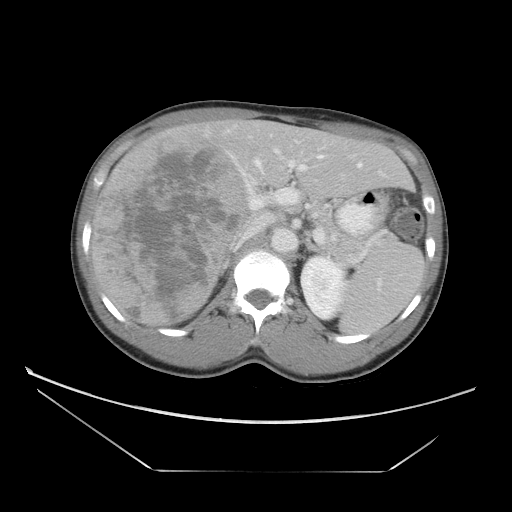
Computed tomography
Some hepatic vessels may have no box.
Liver tumor = box(91, 130, 250, 326).
Hepatic vessel = box(247, 183, 252, 193); box(287, 160, 292, 166); box(256, 161, 259, 164); box(273, 148, 284, 158); box(299, 165, 305, 169); box(318, 155, 322, 158); box(250, 196, 260, 208).